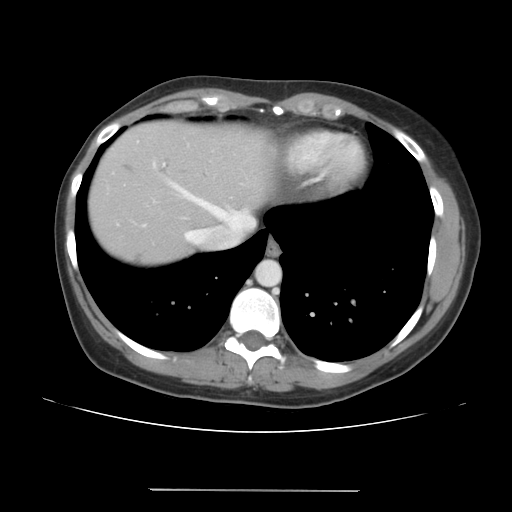

CT scan slice. Abdomen.

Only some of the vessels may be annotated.
hepatic vessel: bbox(163, 177, 254, 246); bbox(152, 159, 156, 169); bbox(244, 147, 247, 149)